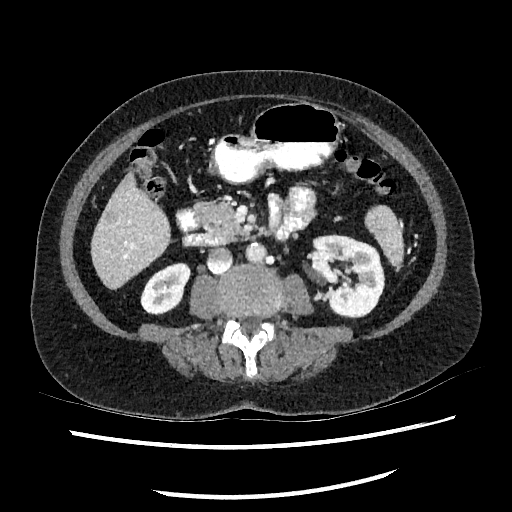
Abdomen; Computed tomography
Liver — region(91, 174, 169, 287).
Focal liver lesion — region(106, 212, 116, 222).
Kidney — region(312, 236, 383, 316); region(141, 264, 189, 313).